FLAIR MRI.
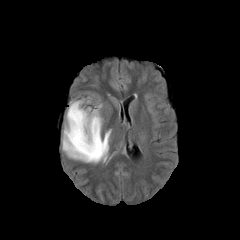
T1-weighted MR image.
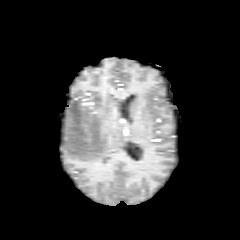
Post-contrast T1-weighted MR image.
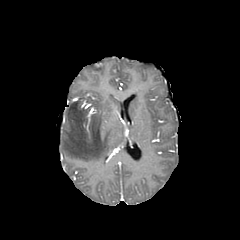
T2-weighted MR.
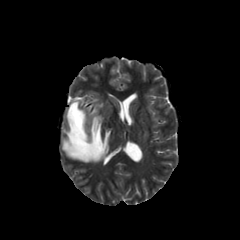
Edema at (left=62, top=100, right=110, bottom=162).